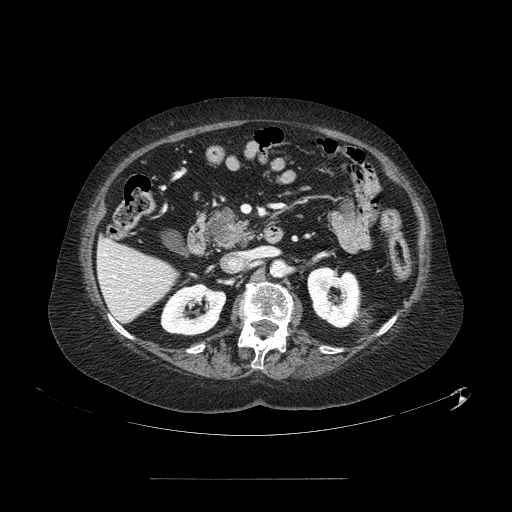
CT image | Image size 512x512 | Abdomen
pancreas:
  - x1=214, y1=211, x2=246, y2=246
pancreatic_tumor:
  - x1=208, y1=208, x2=236, y2=244